Image width 240 mm; Brain
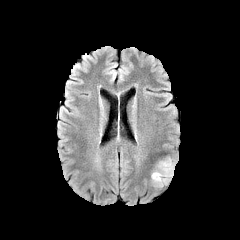
FLAIR MR.
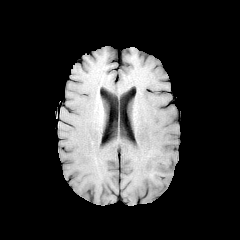
Same slice, T1-weighted MR.
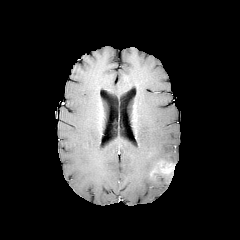
Post-contrast T1-weighted magnetic resonance of the same slice.
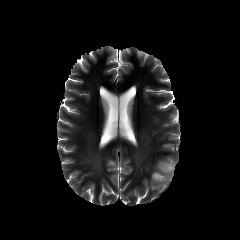
T2-weighted magnetic resonance of the same slice.
Enhancing tumor = (x1=160, y1=163, x2=174, y2=173).
Edema = (x1=151, y1=156, x2=176, y2=187).